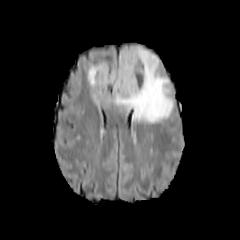
FLAIR MR image.
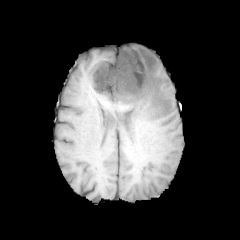
T1-weighted MR image.
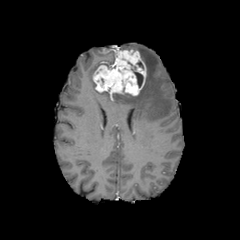
Post-contrast T1-weighted MRI of the same slice.
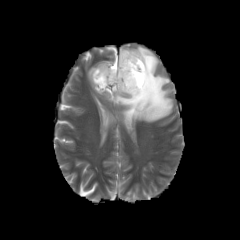
Same slice, T2-weighted MR image.
Image size 240x240, Head
<segmentation>
  <enhancing_tumor>bbox(92, 46, 146, 95)</enhancing_tumor>
  <non-enhancing_tumor_core>bbox(133, 71, 143, 87)</non-enhancing_tumor_core>
  <edema>bbox(109, 47, 173, 123); bbox(87, 61, 106, 94)</edema>
</segmentation>